Abdomen. CT image. 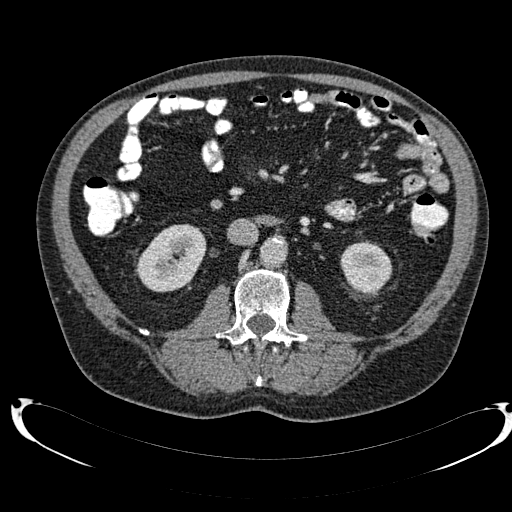

kidney: {"x1": 341, "y1": 242, "x2": 391, "y2": 295}, {"x1": 136, "y1": 224, "x2": 205, "y2": 291}